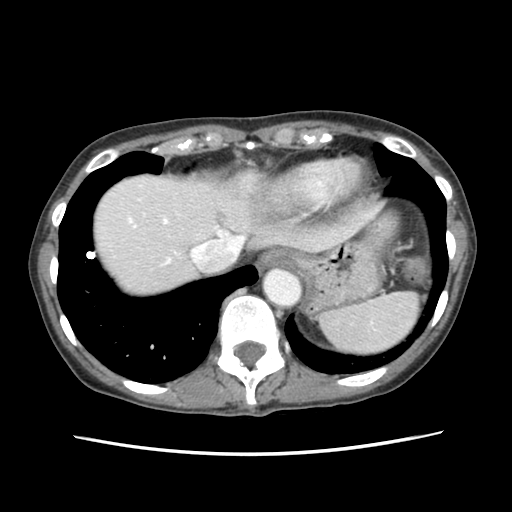 CT scan slice
The spleen is at box=[321, 292, 419, 355].